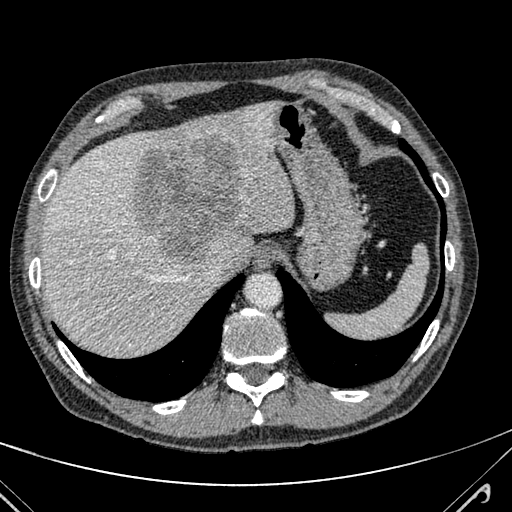

Liver, CT image, Image size 512x512
• liver: [x1=43, y1=101, x2=294, y2=354]
• hepatic lesion: [x1=132, y1=135, x2=249, y2=263]